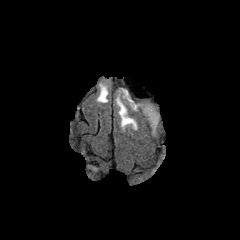
FLAIR MRI.
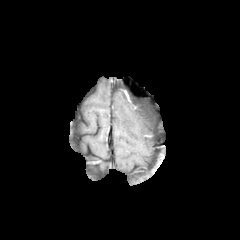
Same slice, T1-weighted magnetic resonance.
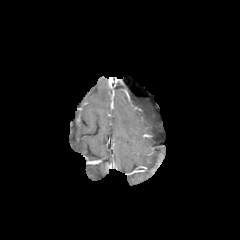
Post-contrast T1-weighted magnetic resonance of the same slice.
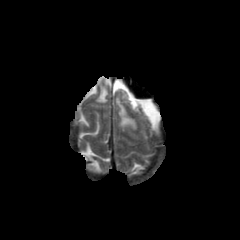
T2-weighted magnetic resonance of the same slice.
<segmentation>
  <non-enhancing_tumor_core>box(132, 101, 156, 120)</non-enhancing_tumor_core>
  <edema>box(148, 113, 158, 129); box(116, 87, 143, 130); box(96, 79, 110, 102)</edema>
</segmentation>